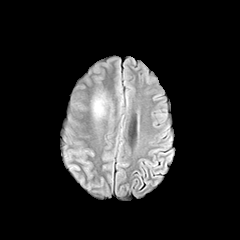
FLAIR magnetic resonance.
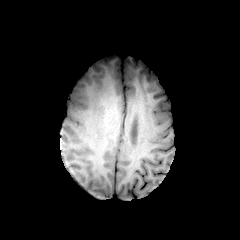
T1-weighted MRI.
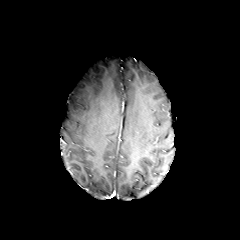
Post-contrast T1-weighted MRI of the same slice.
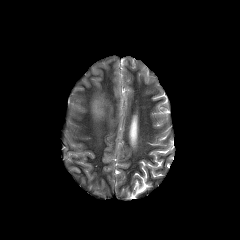
T2-weighted magnetic resonance.
Brain
The edema lies within region(94, 101, 101, 112).